Computed tomography, Slice index 60 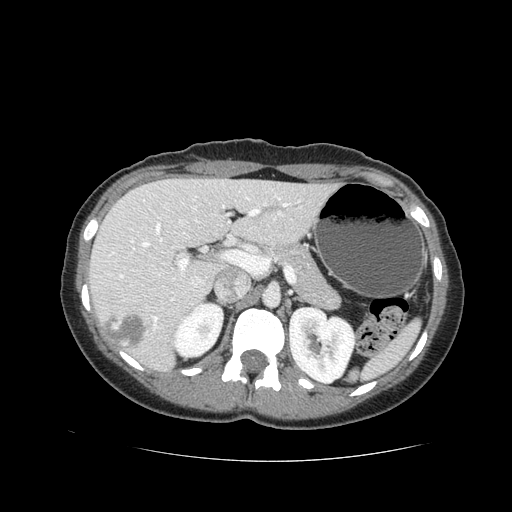
• pancreas: x1=280, y1=242, x2=333, y2=307
• pancreatic tumor: x1=316, y1=289, x2=341, y2=309